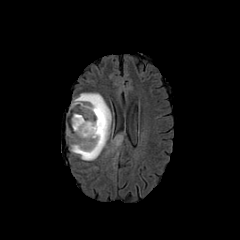
FLAIR MR.
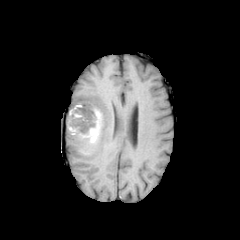
Same slice, T1-weighted MR image.
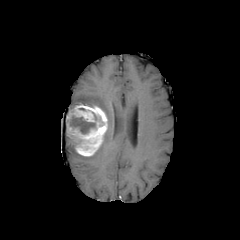
Post-contrast T1-weighted MRI.
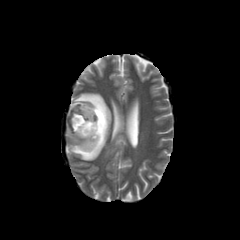
T2-weighted magnetic resonance.
Brain. 240x240.
Annotated regions:
- non-enhancing tumor core: box(94, 114, 103, 126); box(70, 115, 95, 133)
- edema: box(70, 93, 111, 160)
- enhancing tumor: box(66, 104, 108, 156)